FLAIR MRI.
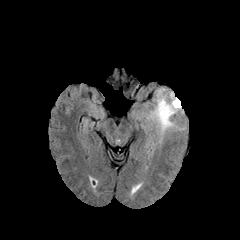
T1-weighted MR image.
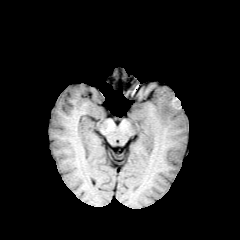
Post-contrast T1-weighted MR image.
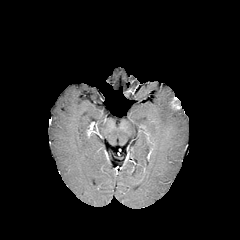
T2-weighted MR.
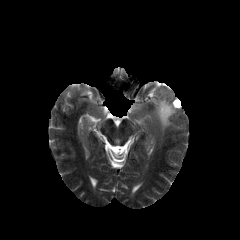
Head
Enhancing tumor = [169, 96, 181, 111].
Edema = [135, 87, 186, 140].